CT scan slice. Image size 512x512. 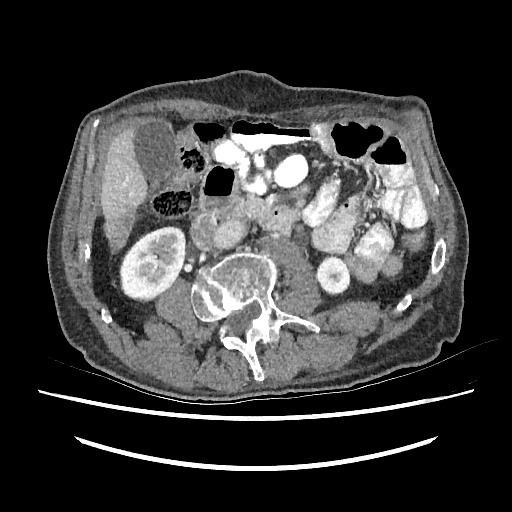 2 kidney regions are located at box=[317, 257, 349, 292]; box=[121, 227, 184, 298]. The liver appears at box=[100, 127, 147, 250]. The liver lesion lies within box=[112, 207, 133, 247].